Brain | Slice 95/155 | 240x240 px
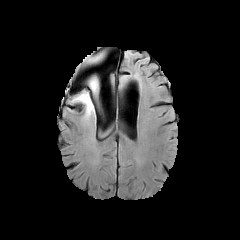
FLAIR MRI.
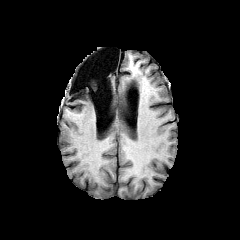
T1-weighted magnetic resonance.
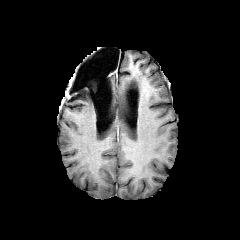
Post-contrast T1-weighted magnetic resonance.
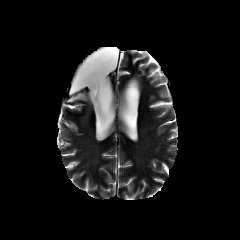
T2-weighted MR image.
Findings:
• non-enhancing tumor core: (x1=68, y1=93, x2=80, y2=101), (x1=88, y1=78, x2=98, y2=93)
• edema: (x1=72, y1=88, x2=97, y2=121), (x1=92, y1=54, x2=102, y2=63)